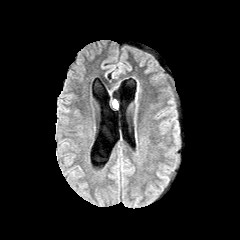
FLAIR MR.
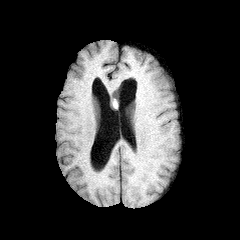
T1-weighted MR image.
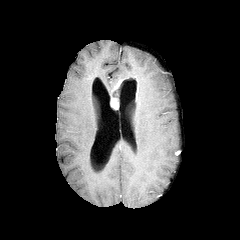
Post-contrast T1-weighted MRI.
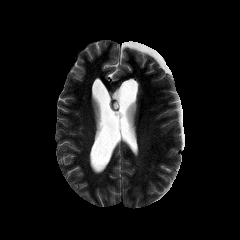
Same slice, T2-weighted magnetic resonance.
enhancing_tumor:
  - <box>111,98,117,109</box>